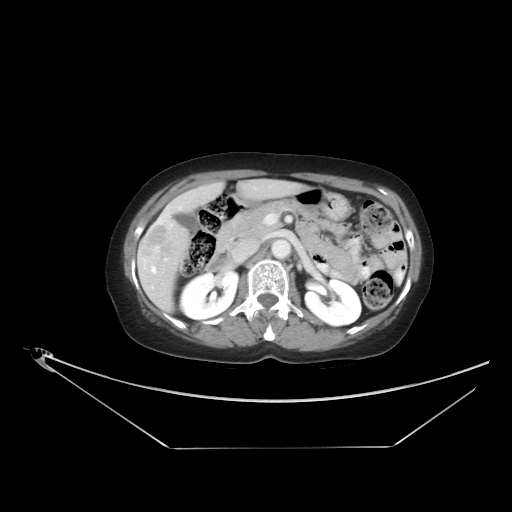

Abdomen; CT slice
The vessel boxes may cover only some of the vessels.
Findings:
- liver tumor: (139,222,178,259)